Brain
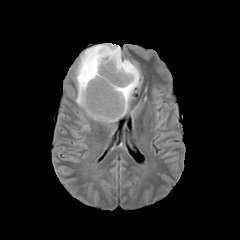
FLAIR MR.
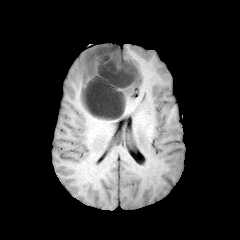
T1-weighted MR.
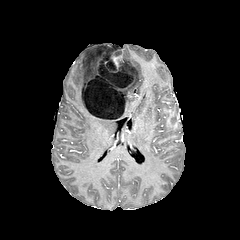
Post-contrast T1-weighted magnetic resonance.
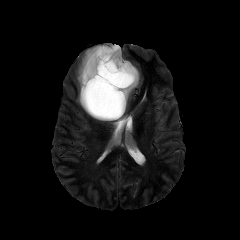
T2-weighted MR image of the same slice.
<segmentation>
  <enhancing_tumor>[111,55,121,68]</enhancing_tumor>
  <non-enhancing_tumor_core>[80,45,135,119]</non-enhancing_tumor_core>
  <edema>[93,116,117,123], [124,58,142,114], [75,43,117,116]</edema>
</segmentation>